Abdomen; Field of view 346x346 mm; CT slice 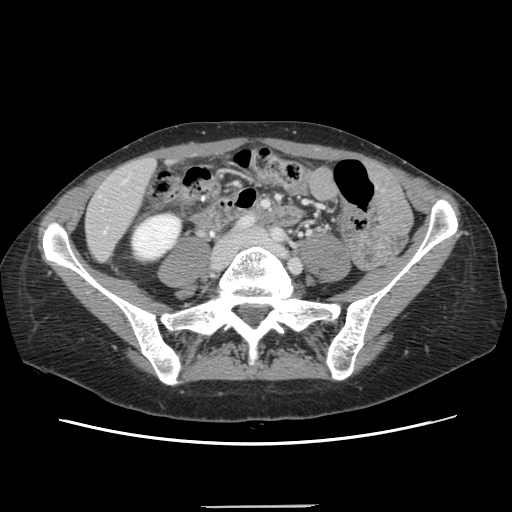
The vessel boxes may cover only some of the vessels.
2 hepatic vessel regions are bounded by bbox(103, 231, 105, 232); bbox(121, 179, 126, 183).